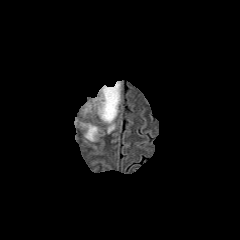
FLAIR MR.
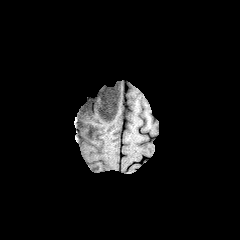
T1-weighted MR of the same slice.
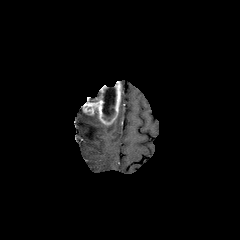
Post-contrast T1-weighted magnetic resonance.
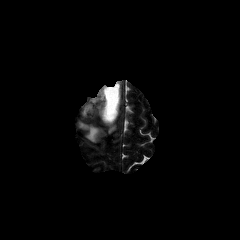
T2-weighted MR image.
Head.
- non-enhancing tumor core: region(103, 87, 115, 119)
- enhancing tumor: region(82, 81, 121, 124)
- edema: region(78, 121, 104, 142); region(105, 119, 115, 133)